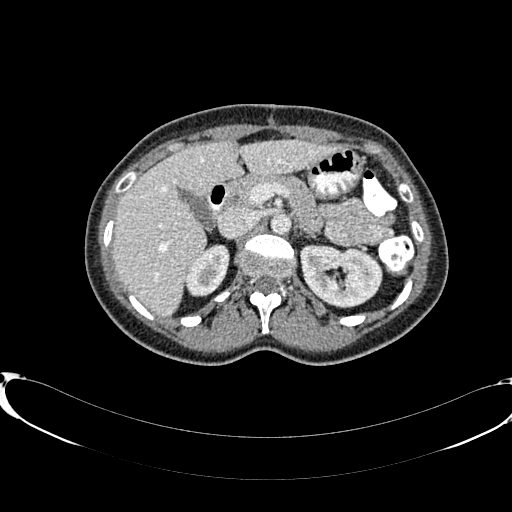

CT.

Segmented structures:
* liver: box=[112, 141, 339, 315]
* kidney: box=[301, 247, 380, 305]; box=[187, 247, 227, 294]